Image width 36 mm, MR, Medial temporal lobe
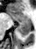

Posterior hippocampus — 17 21 30 36.
Anterior hippocampus — 8 13 29 20.